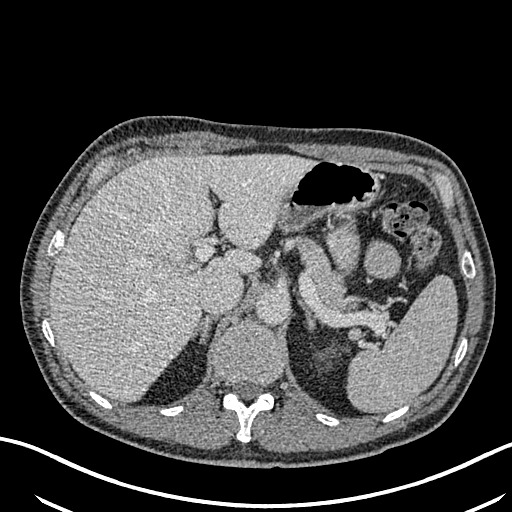
CT.
The liver is bounded by [49,155,316,401].